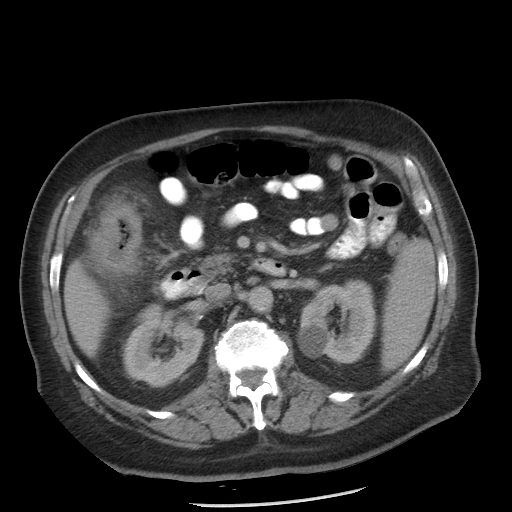 CT scan slice
Colon tumor: (left=92, top=205, right=141, bottom=269).